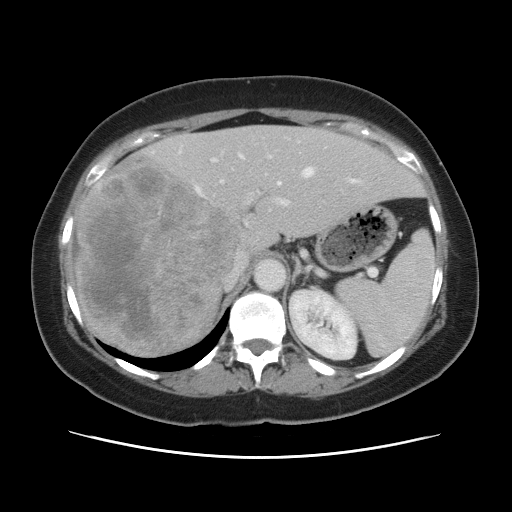 CT image, 512x512

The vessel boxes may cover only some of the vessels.
13 hepatic vessel regions appear at left=250, top=237, right=256, bottom=243; left=224, top=250, right=246, bottom=289; left=267, top=155, right=271, bottom=158; left=213, top=159, right=216, bottom=161; left=274, top=198, right=289, bottom=205; left=245, top=191, right=260, bottom=203; left=239, top=154, right=243, bottom=158; left=350, top=179, right=360, bottom=183; left=221, top=180, right=223, bottom=182; left=304, top=168, right=313, bottom=176; left=245, top=220, right=247, bottom=226; left=278, top=182, right=280, bottom=185; left=196, top=187, right=200, bottom=191. The liver tumor is bounded by left=80, top=156, right=243, bottom=351.